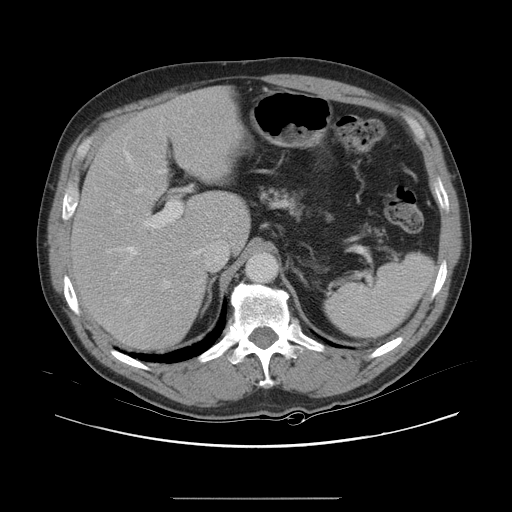
Abdomen | CT scan slice
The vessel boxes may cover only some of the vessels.
Annotated regions:
* hepatic vessel: 216 235 227 247, 125 298 129 303, 157 169 164 173, 107 247 136 261, 188 111 191 113, 191 204 193 208, 144 219 160 230, 191 250 200 255, 136 187 150 193, 123 149 131 162, 163 280 170 288